CT image, Liver, Slice 123/154

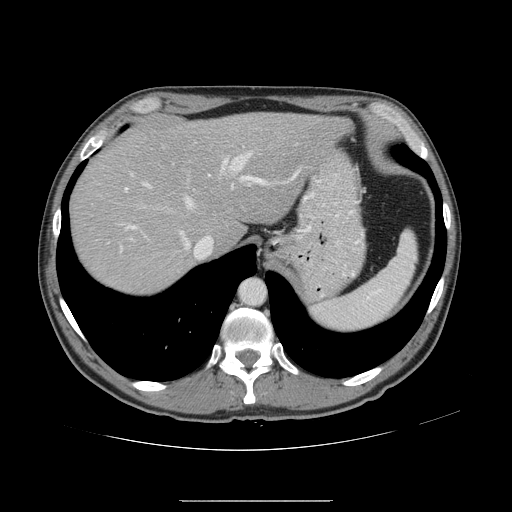
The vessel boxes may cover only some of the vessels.
* hepatic vessel: [121,246,121,250], [229,152,252,171], [195,236,211,248], [180,232,183,234], [185,197,192,208], [184,240,189,248], [144,183,149,186], [222,158,227,170], [123,224,135,230], [232,184,233,186], [241,176,265,183], [124,188,127,190]